CT scan slice, Slice 608/630, Abdomen 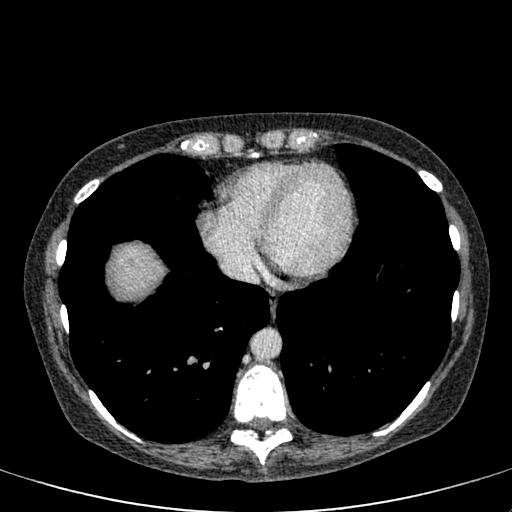

Annotated regions:
* liver: (x1=109, y1=244, x2=162, y2=297)